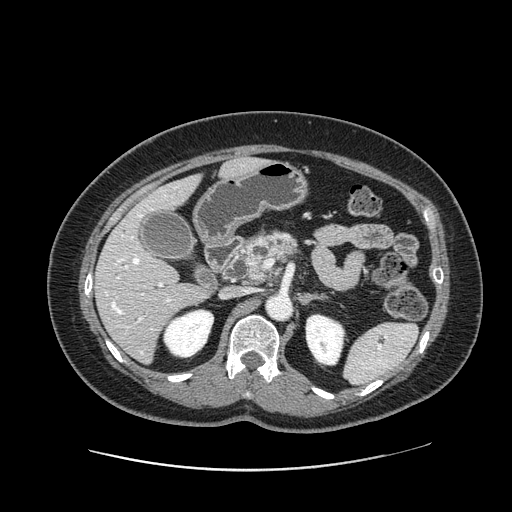
512x512 | CT image
The pancreas is located at 246, 233, 297, 281.